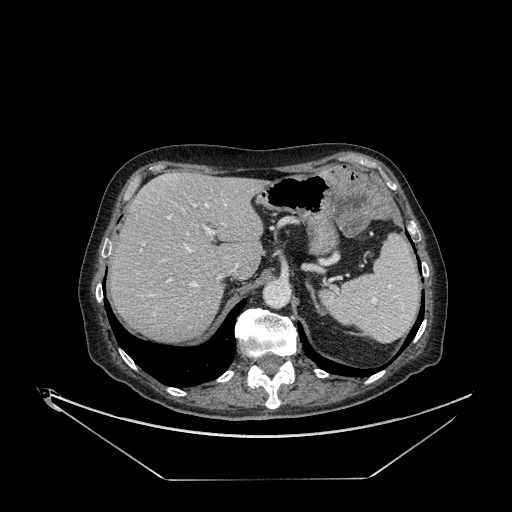
Computed tomography
* liver: box=[111, 172, 267, 342]